Slice 64/155; Brain; 240x240 px
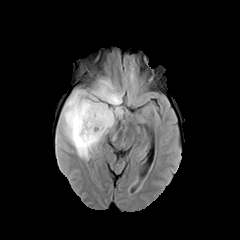
FLAIR MRI.
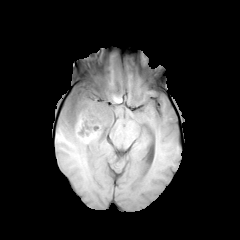
Same slice, T1-weighted MR image.
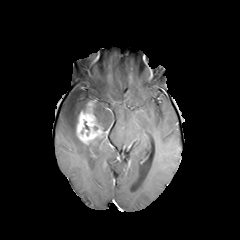
Post-contrast T1-weighted MRI.
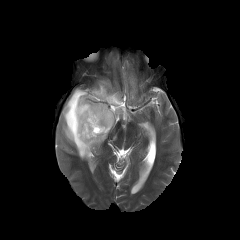
T2-weighted MR.
edema:
  - x1=55, y1=79, x2=125, y2=160
enhancing_tumor:
  - x1=76, y1=102, x2=106, y2=144